Slice index 90, Brain
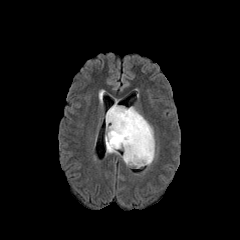
FLAIR magnetic resonance.
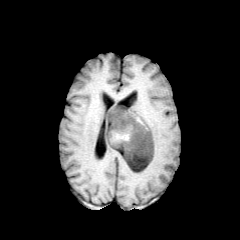
T1-weighted MRI of the same slice.
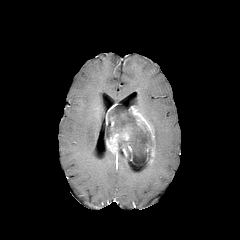
Post-contrast T1-weighted magnetic resonance of the same slice.
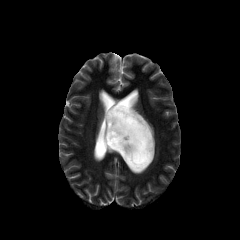
T2-weighted MR image of the same slice.
Enhancing tumor: bounding box box=[106, 117, 131, 157]; box=[149, 146, 154, 163]; box=[129, 106, 154, 141].
Edema: bounding box box=[153, 137, 157, 161]; box=[115, 152, 134, 167].
Non-enhancing tumor core: bounding box box=[106, 105, 153, 167].